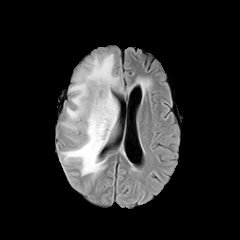
FLAIR MRI.
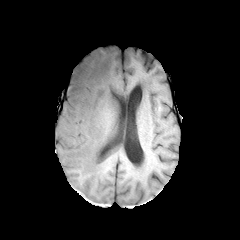
Same slice, T1-weighted magnetic resonance.
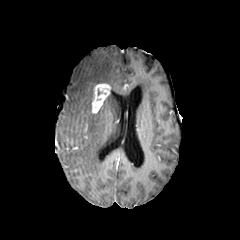
Same slice, post-contrast T1-weighted MRI.
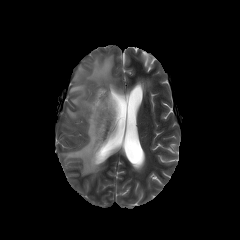
Same slice, T2-weighted MRI.
The edema lies within [62,53,118,176]. The enhancing tumor is at [91,83,110,113].